Slice 102/155 | 240x240
FLAIR MR.
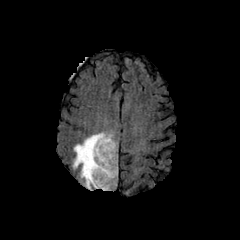
T1-weighted magnetic resonance.
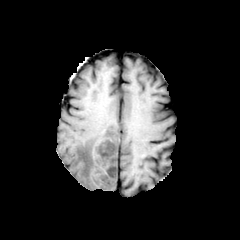
Post-contrast T1-weighted magnetic resonance.
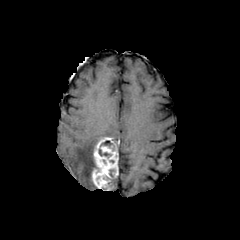
T2-weighted MR image.
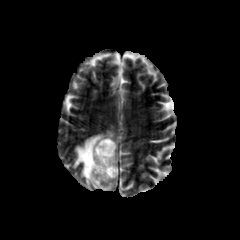
The enhancing tumor appears at 90, 136, 118, 190. The edema is at 72, 131, 113, 190.